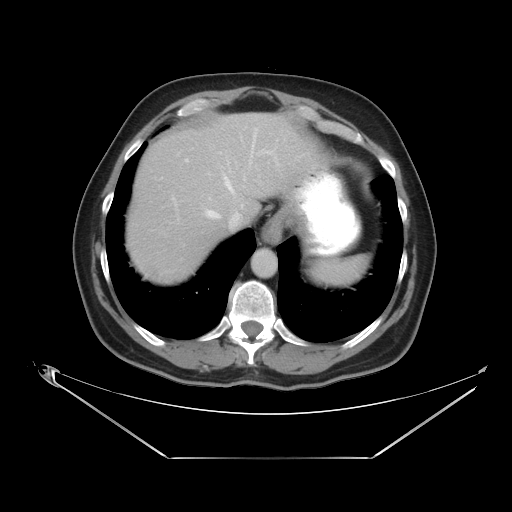 Abdomen | Computed tomography
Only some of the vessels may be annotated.
Annotated regions:
- liver tumor: box(142, 263, 189, 282)
- hepatic vessel: box(175, 210, 180, 222); box(251, 149, 252, 156); box(253, 142, 253, 146); box(200, 210, 201, 213); box(254, 129, 257, 141); box(207, 211, 218, 216); box(224, 177, 233, 191)